MR image, Slice index 18

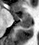
Anterior hippocampus: x1=15 y1=13 x2=31 y2=20.
Posterior hippocampus: x1=19 y1=21 x2=31 y2=27.